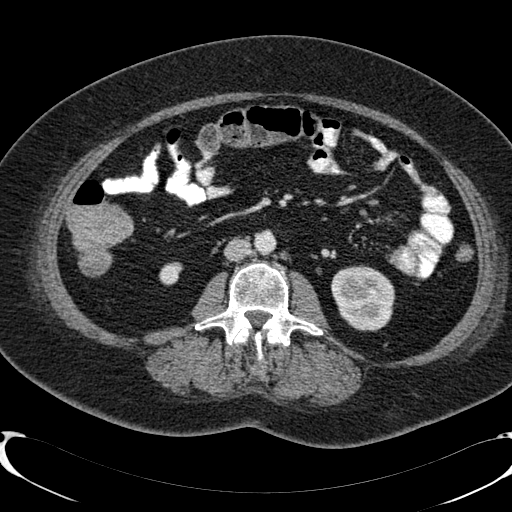

CT scan slice; Abdomen
<segmentation>
  <kidney>160,264,181,283; 332,268,393,329</kidney>
</segmentation>